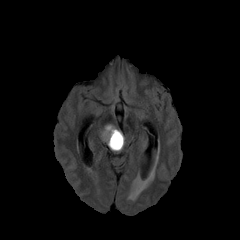
FLAIR MR.
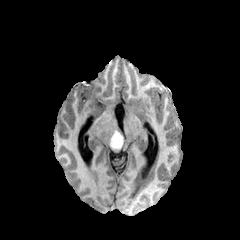
Same slice, T1-weighted MRI.
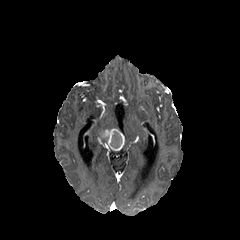
Post-contrast T1-weighted MR image of the same slice.
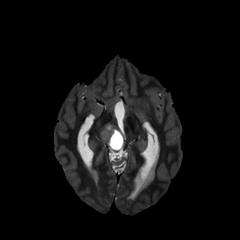
T2-weighted magnetic resonance.
240x240 px | Brain
Non-enhancing tumor core: (110, 130, 122, 148).
Edema: (98, 123, 116, 143).
Enhancing tumor: (105, 128, 125, 151).